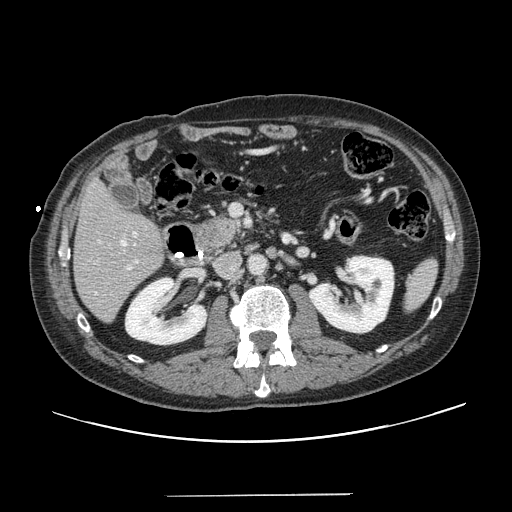

CT slice.
* pancreas: <box>193,214,242,257</box>
* pancreatic tumor: <box>199,219,231,247</box>